FLAIR MRI.
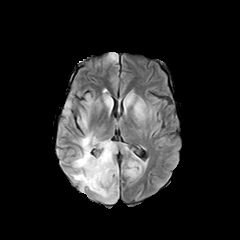
T1-weighted MR image.
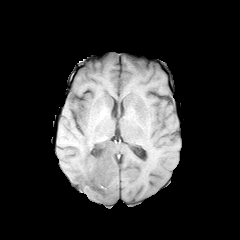
Post-contrast T1-weighted MR.
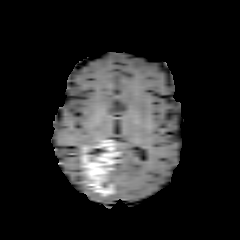
T2-weighted MR.
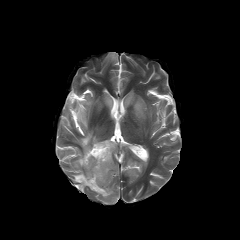
Brain
2 non-enhancing tumor core regions are bounded by 84:142:106:161, 100:173:107:188. 3 edema regions appear at 78:107:86:125, 73:134:99:168, 72:169:85:189. The enhancing tumor is bounded by 82:140:115:195.